CT scan slice | Image size 512x512
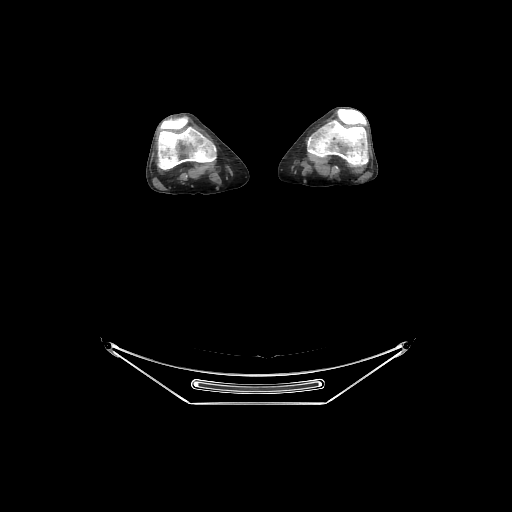
Segmented structures:
- bone: 308:109:367:166, 158:117:215:169